240x240 px | Image width 240 mm
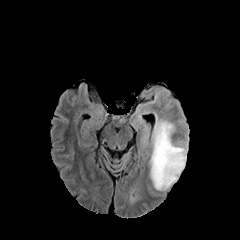
FLAIR MR.
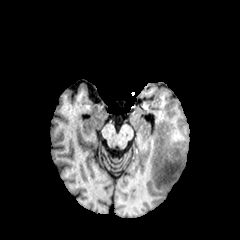
T1-weighted MR.
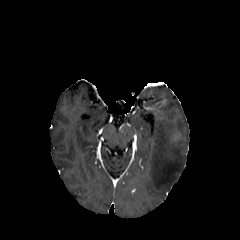
Post-contrast T1-weighted MR image.
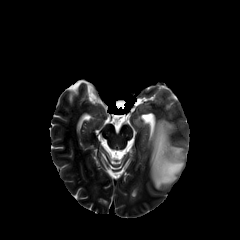
Same slice, T2-weighted magnetic resonance.
edema: left=150, top=117, right=187, bottom=189